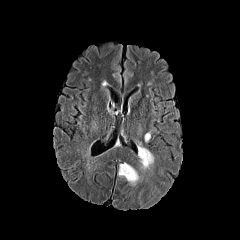
FLAIR MR image.
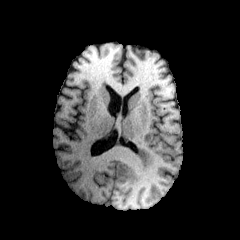
T1-weighted MRI.
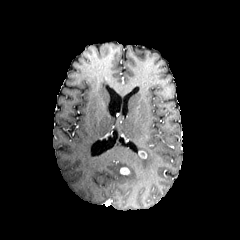
Same slice, post-contrast T1-weighted magnetic resonance.
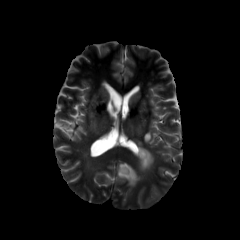
T2-weighted MR image.
Image size 240x240
enhancing_tumor:
  - [119,167,129,175]
  - [138,150,147,158]
edema:
  - [144,129,153,143]
  - [134,138,153,170]
  - [118,163,139,185]